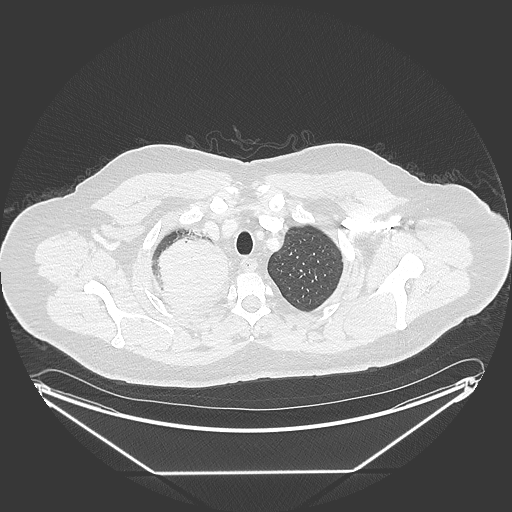
Lung, Image size 512x512, CT image
The lung tumor is at region(151, 230, 227, 307).